Image width 409 mm. CT image. Slice index 34. 512x512.

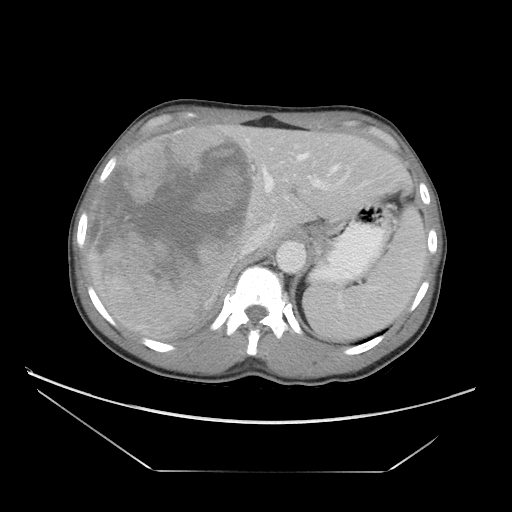
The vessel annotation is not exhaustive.
6 hepatic vessel regions appear at 264:173:272:191, 337:176:346:184, 238:250:250:258, 296:153:309:161, 332:166:337:170, 306:175:329:188. The liver tumor appears at 86:125:262:337.